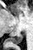

33x50 px, MR image
posterior hippocampus: <bbox>7, 34, 22, 43</bbox>